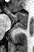 MRI, Image size 34x52
Anterior hippocampus — [9,9,27,21].
Posterior hippocampus — [15,22,27,30].